MRI slice | 320x320 px | Slice 60 of 120 | Field of view 400x400 mm 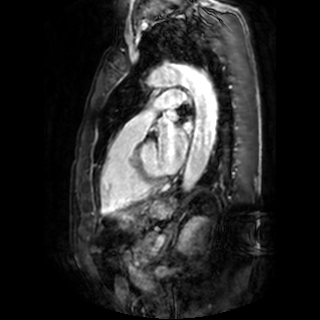 3 left atrium regions are bounded by (157,118,187,172), (167,109,178,120), (184,122,191,131).